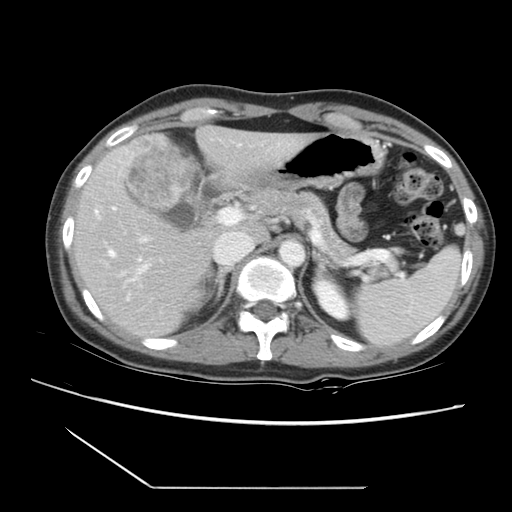 CT image.

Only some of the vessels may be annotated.
Segmented structures:
- liver tumor: 129:137:195:207
- hepatic vessel (largest 15 of 17): 238:144:240:146, 94:207:100:218, 112:206:115:210, 109:148:133:171, 259:143:264:145, 127:295:129:300, 217:240:219:244, 127:258:148:283, 118:168:121:176, 119:271:127:277, 139:237:149:242, 108:247:115:257, 220:234:227:239, 222:214:223:220, 237:233:246:236